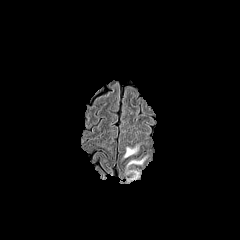
FLAIR MR image.
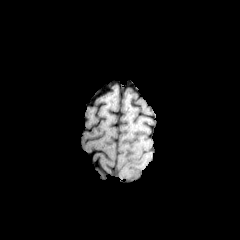
Same slice, T1-weighted MR.
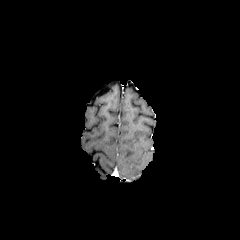
Same slice, post-contrast T1-weighted MRI.
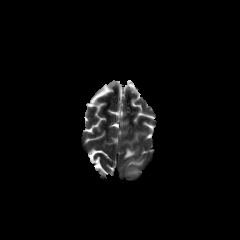
Same slice, T2-weighted MRI.
Head; Image size 240x240
{
  "edema": [
    "rect(119, 158, 146, 183)",
    "rect(125, 143, 139, 157)"
  ]
}